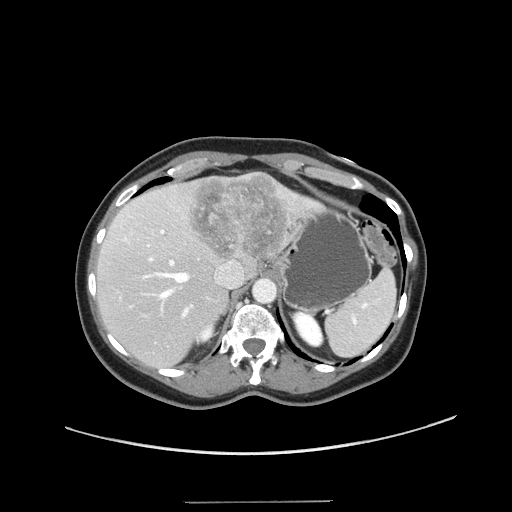

Liver. CT image. 512x512.
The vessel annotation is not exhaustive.
hepatic_vessel:
  - box(215, 260, 243, 288)
  - box(170, 260, 173, 263)
  - box(158, 290, 171, 298)
  - box(156, 273, 188, 282)
  - box(183, 304, 192, 314)
  - box(161, 230, 163, 232)
  - box(150, 258, 152, 259)
  - box(144, 275, 149, 276)
liver_tumor:
  - box(187, 174, 289, 260)